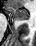
MR image. Medial temporal lobe.

<segmentation>
  <anterior_hippocampus>region(5, 6, 29, 20)</anterior_hippocampus>
</segmentation>